Image size 240x240, Field of view 240x240 mm
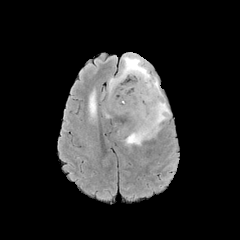
FLAIR MR image.
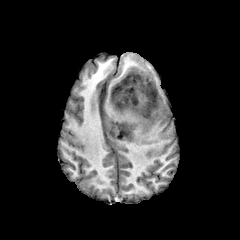
Same slice, T1-weighted MR image.
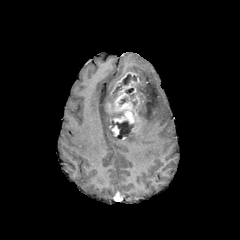
Post-contrast T1-weighted MR image.
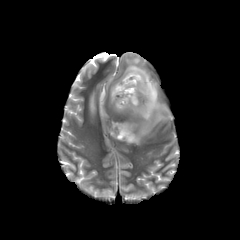
T2-weighted MR image.
{
  "edema": [
    "[89,91,96,116]",
    "[109,52,170,145]"
  ],
  "non-enhancing_tumor_core": [
    "[110,120,134,139]",
    "[108,74,144,109]"
  ],
  "enhancing_tumor": [
    "[108,81,136,123]",
    "[112,125,118,136]"
  ]
}